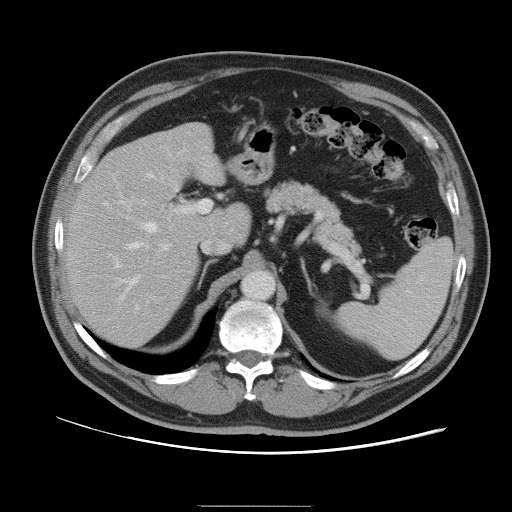
Computed tomography
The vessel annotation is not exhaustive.
<segmentation partial="true">
  <hepatic_vessel shown="15" total="17">(left=126, top=214, right=130, bottom=218), (left=119, top=200, right=131, bottom=209), (left=179, top=148, right=186, bottom=152), (left=147, top=172, right=153, bottom=177), (left=143, top=222, right=157, bottom=232), (left=161, top=241, right=171, bottom=250), (left=161, top=178, right=162, bottom=182), (left=162, top=276, right=165, bottom=277), (left=108, top=253, right=119, bottom=267), (left=143, top=200, right=145, bottom=204), (left=103, top=201, right=107, bottom=204), (left=114, top=275, right=139, bottom=302), (left=210, top=223, right=212, bottom=225), (left=136, top=306, right=138, bottom=308), (left=127, top=242, right=148, bottom=248)</hepatic_vessel>
</segmentation>